512x512, Abdomen, Slice 358 of 605, Computed tomography
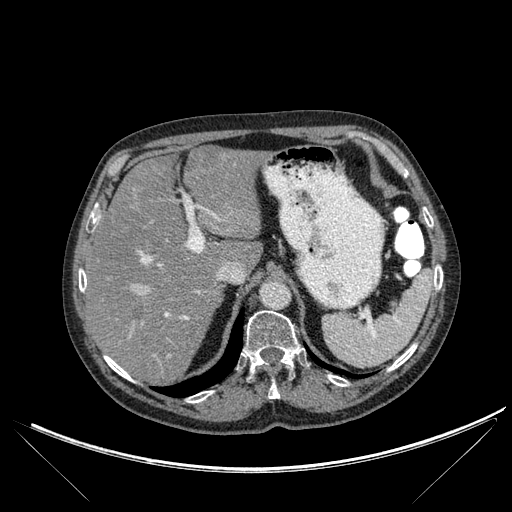

Liver: box(87, 146, 262, 385).
Focal liver lesion: box(189, 147, 219, 168); box(133, 305, 143, 318).
Lung: box(309, 351, 362, 377); box(153, 310, 243, 397).
Bone: box(423, 208, 433, 226); box(268, 380, 279, 398); box(104, 356, 132, 381); box(242, 311, 301, 372); box(79, 269, 86, 291); box(434, 265, 442, 289); box(187, 391, 212, 402); box(389, 344, 416, 370); box(328, 375, 348, 386).